Head
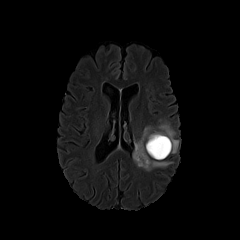
FLAIR MR image.
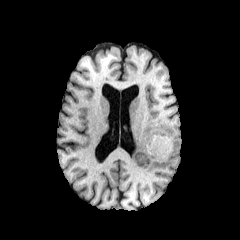
T1-weighted MRI.
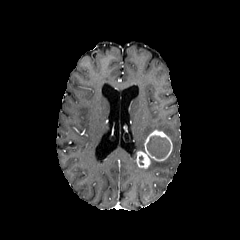
Same slice, post-contrast T1-weighted MRI.
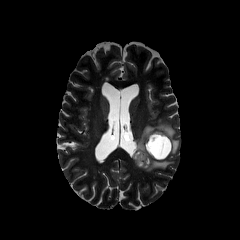
T2-weighted MR image of the same slice.
Edema: <box>145,159,173,171</box>, <box>135,117,178,153</box>.
Enhancing tumor: <box>145,129,172,157</box>, <box>134,143,165,169</box>.
Non-enhancing tumor core: <box>146,135,170,159</box>.